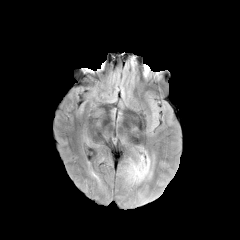
FLAIR magnetic resonance.
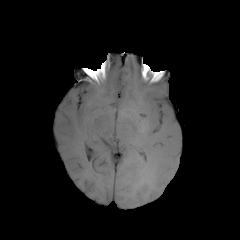
T1-weighted MRI.
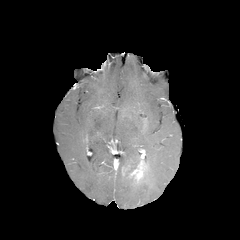
Post-contrast T1-weighted MR image.
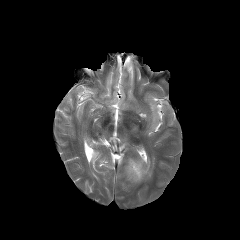
Same slice, T2-weighted MR image.
240x240 px.
Findings:
• edema: x1=140, y1=157, x2=149, y2=180; x1=127, y1=156, x2=141, y2=179
• enhancing tumor: x1=130, y1=155, x2=144, y2=182